Computed tomography. Abdomen. 512x512 px.

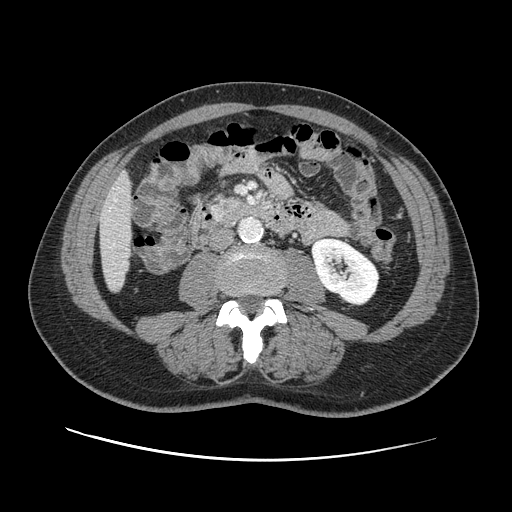
The pancreas lies within (209,194,250,223).